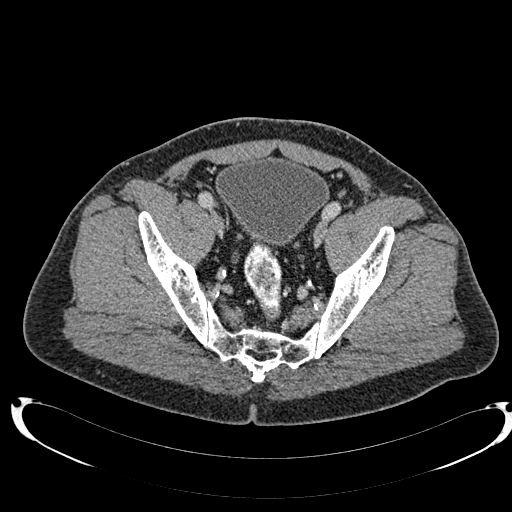 Lower abdomen, CT slice

The urinary bladder lies within [217,156,329,246].